Field of view 379x379 mm, CT slice
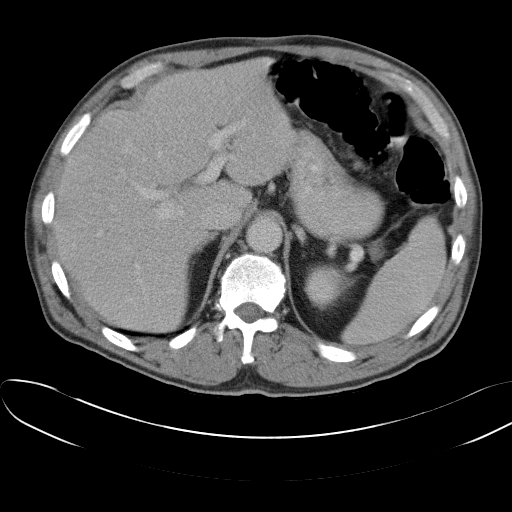

- spleen: <box>345,220,446,343</box>